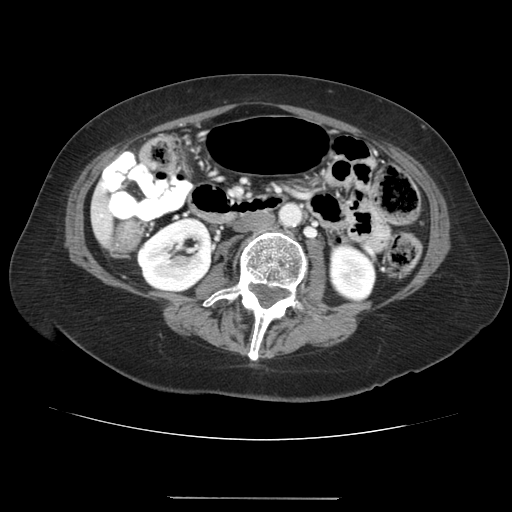

CT | 512x512 px

2 colon tumor regions are bounded by [114, 221, 141, 252], [140, 136, 177, 172].